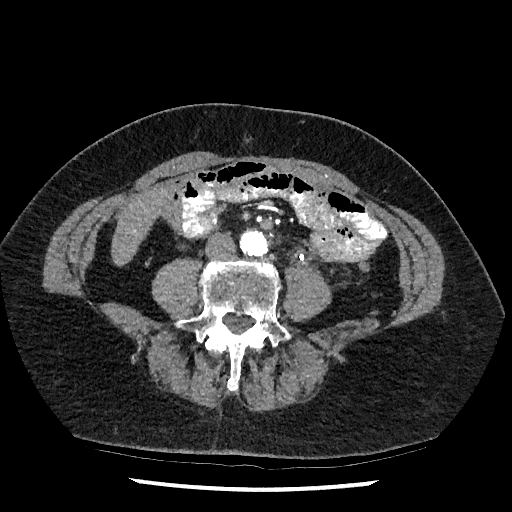

CT image | Image size 512x512
Segmented structures:
* liver: 112:187:168:264